512x512, Liver, CT slice
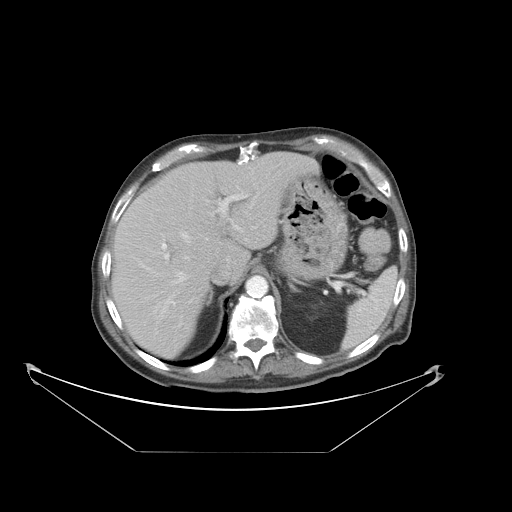 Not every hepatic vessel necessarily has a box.
hepatic_vessel:
  - x1=161, y1=240, x2=166, y2=249
  - x1=185, y1=256, x2=189, y2=259
  - x1=210, y1=192, x2=245, y2=216
  - x1=176, y1=273, x2=184, y2=282
  - x1=230, y1=219, x2=241, y2=230
  - x1=165, y1=254, x2=169, y2=258
  - x1=251, y1=193, x2=259, y2=205
  - x1=226, y1=257, x2=229, y2=261
  - x1=227, y1=273, x2=229, y2=274
  - x1=180, y1=232, x2=189, y2=243
  - x1=205, y1=238, x2=207, y2=240
  - x1=167, y1=299, x2=175, y2=305